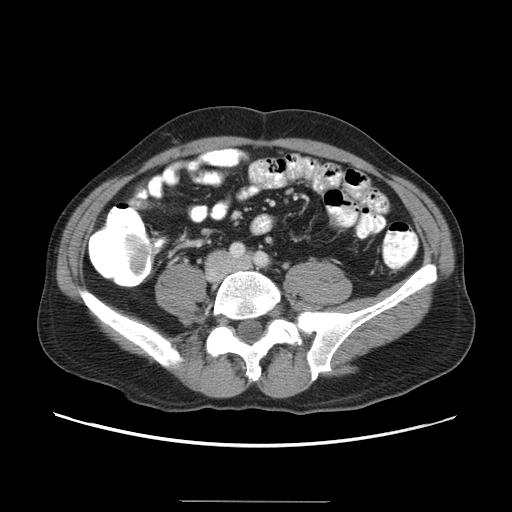 CT scan slice. Image size 512x512. colon tumor: box(125, 233, 148, 276)